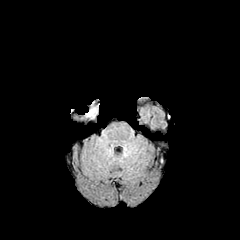
FLAIR MRI.
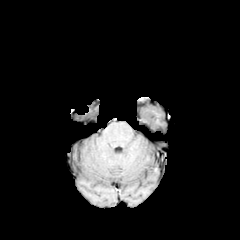
T1-weighted MR image.
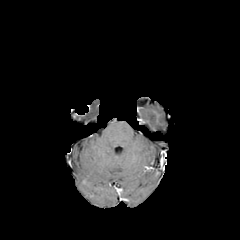
Post-contrast T1-weighted MRI.
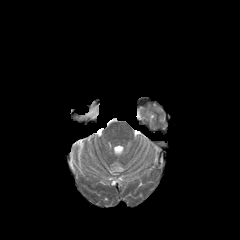
T2-weighted MRI of the same slice.
240x240 px; Brain
Segmented structures:
• edema: x1=86 y1=106 x2=98 y2=118